Brain. Slice 46/155. Image size 240x240.
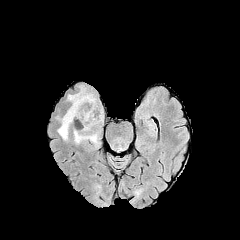
FLAIR MR image.
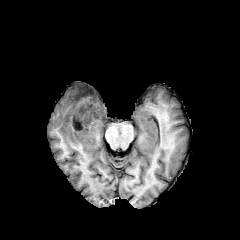
T1-weighted MR image.
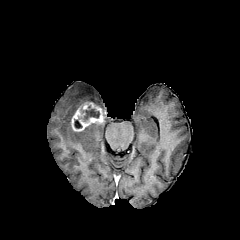
Same slice, post-contrast T1-weighted magnetic resonance.
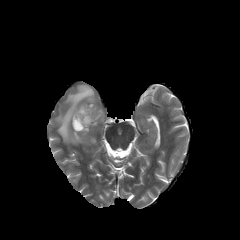
T2-weighted magnetic resonance of the same slice.
non-enhancing tumor core: 74:118:82:129, 83:102:99:121 | enhancing tumor: 71:102:104:131 | edema: 57:85:96:141, 72:130:99:145